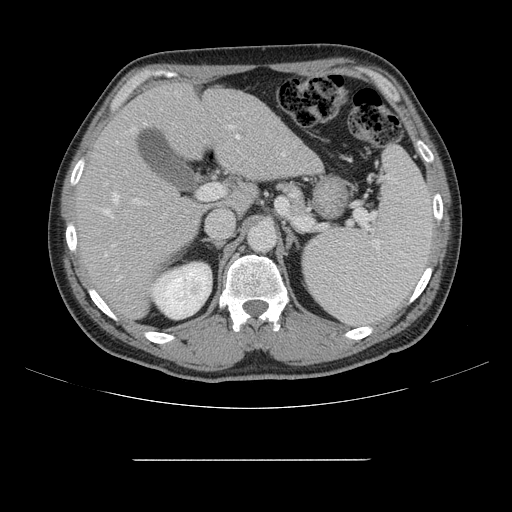

Liver. 512x512 px. CT slice.
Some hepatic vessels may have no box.
<segmentation>
  <hepatic_vessel><box>117,275,120,281</box>, <box>98,208,112,218</box>, <box>133,198,141,203</box>, <box>111,245,114,246</box>, <box>103,183,105,184</box>, <box>236,134,239,138</box>, <box>282,152,284,156</box>, <box>116,267,117,269</box>, <box>113,193,118,201</box>, <box>104,253,106,256</box>, <box>228,125,234,128</box>, <box>198,183,226,200</box></hepatic_vessel>
</segmentation>